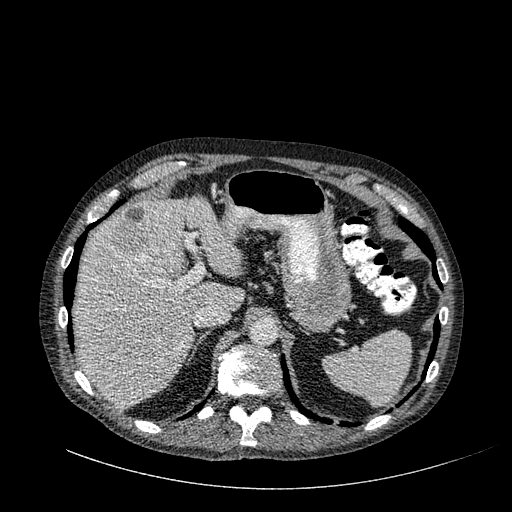

Image size 512x512; CT
2 focal liver lesion regions are bounded by [x1=113, y1=222, x2=146, y2=254], [x1=125, y1=208, x2=143, y2=222]. The liver appears at [x1=74, y1=196, x2=243, y2=407].